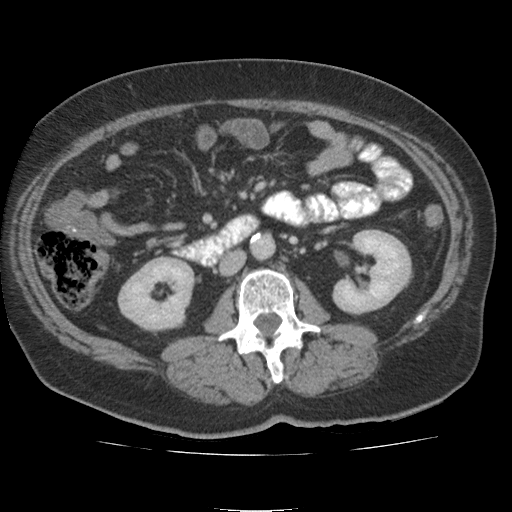 CT, Abdomen, Image size 512x512

* kidney: {"x1": 336, "y1": 233, "x2": 409, "y2": 311}, {"x1": 119, "y1": 257, "x2": 193, "y2": 328}